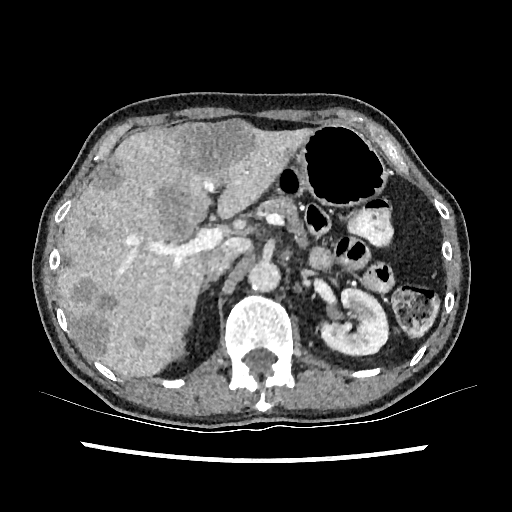
Liver | 512x512 | CT

The liver is located at [x1=59, y1=129, x2=309, y2=375]. 2 kidney regions appear at [x1=314, y1=280, x2=334, y2=302], [x1=320, y1=289, x2=394, y2=358]. 9 hepatic lesion regions are bounded by [x1=61, y1=254, x2=75, y2=269], [x1=85, y1=223, x2=104, y2=238], [x1=94, y1=159, x2=121, y2=189], [x1=134, y1=336, x2=146, y2=350], [x1=170, y1=121, x2=257, y2=175], [x1=72, y1=314, x2=107, y2=354], [x1=95, y1=292, x2=118, y2=313], [x1=157, y1=187, x2=190, y2=237], [x1=71, y1=278, x2=97, y2=302].